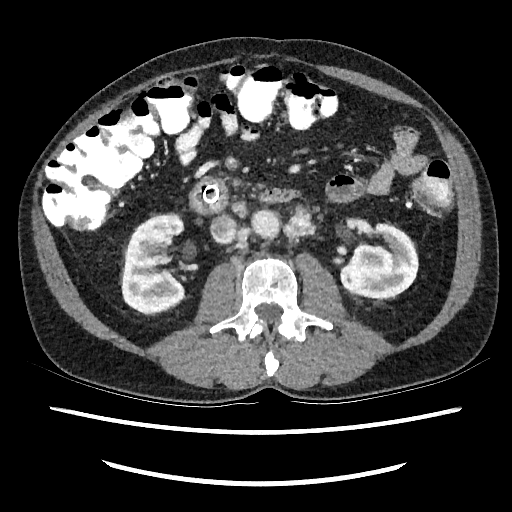

512x512 px | CT image
<segmentation>
  <kidney>x1=341 y1=224 x2=417 y2=297, x1=122 y1=216 x2=185 y2=312</kidney>
</segmentation>